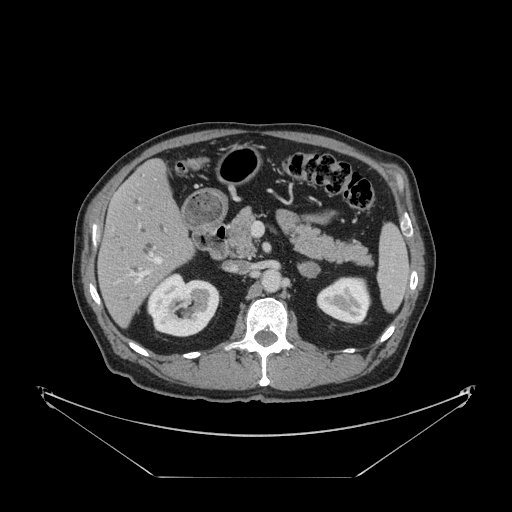
CT scan slice
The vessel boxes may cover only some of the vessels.
Annotated regions:
* hepatic vessel: bbox(138, 207, 139, 209); bbox(128, 269, 148, 283); bbox(150, 253, 160, 263); bbox(252, 221, 262, 235)